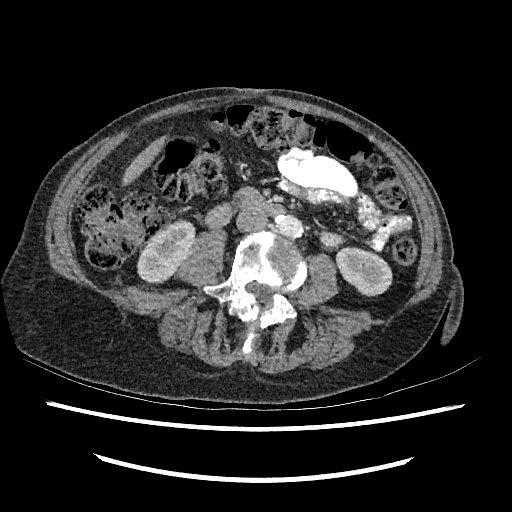
512x512, Liver, Computed tomography

Liver: bounding box bbox=[122, 136, 165, 185].
Kidney: bounding box bbox=[336, 248, 391, 294]; bbox=[138, 223, 192, 281].